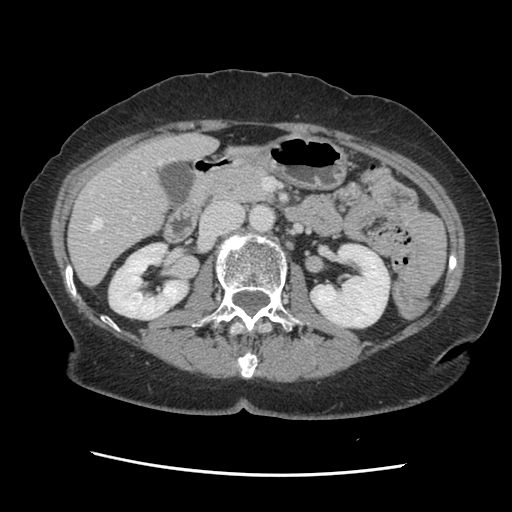

CT; Abdomen

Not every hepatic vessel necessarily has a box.
7 hepatic vessel regions appear at [89,191,92,192], [118,180,119,181], [143,172,145,174], [100,240,102,242], [87,218,102,230], [158,160,161,163], [133,217,135,219].